CT image | 512x512
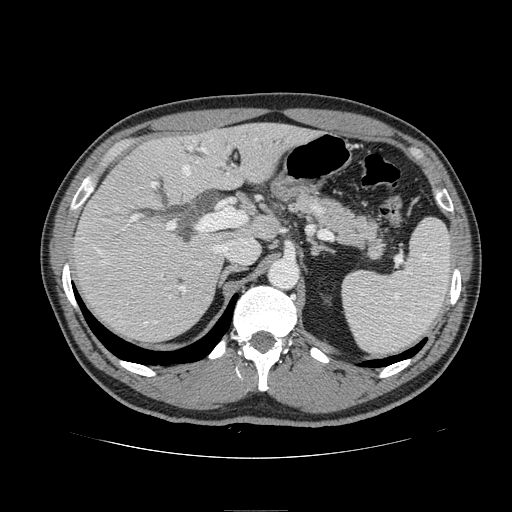

<segmentation>
  <pancreas>region(292, 194, 384, 258)</pancreas>
</segmentation>